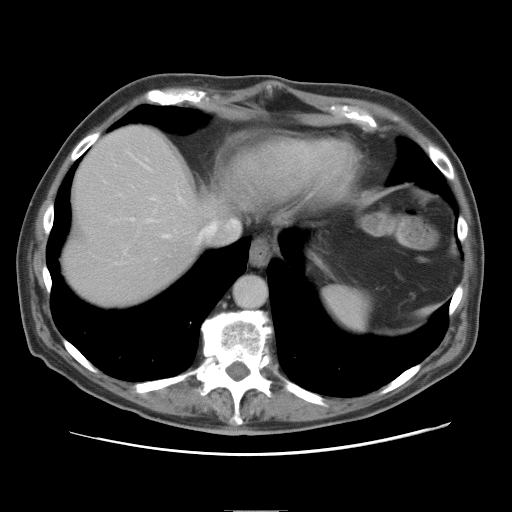

CT image.

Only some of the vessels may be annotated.
Findings:
• hepatic vessel: 129,218,134,221; 152,198,154,199; 147,219,153,221; 164,235,169,237; 195,223,216,247; 141,159,147,167